CT slice | Slice 10 of 537 | Field of view 496 mm wide, 0.80 mm slice spacing
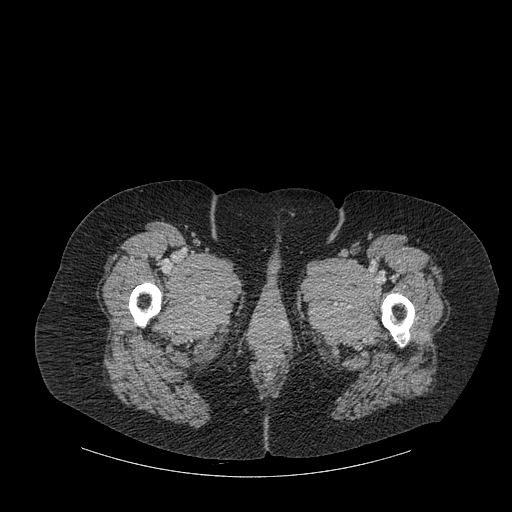

2 bone regions are bounded by x1=382, y1=293, x2=414, y2=346; x1=129, y1=283, x2=161, y2=326.